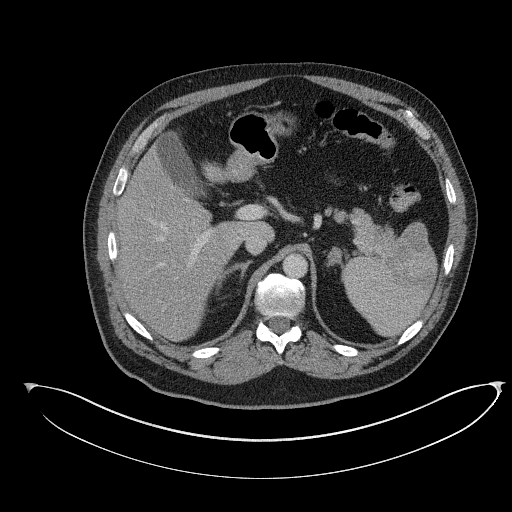
Computed tomography
Pancreatic tumor = l=353, t=211, r=374, b=253.
Pancreas = l=368, t=221, r=393, b=255.